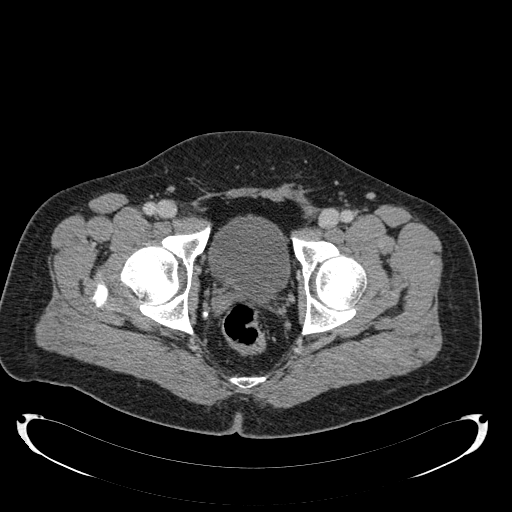
CT slice

Urinary bladder: bounding box <bbox>208, 216, 290, 308</bbox>.